Hippocampus, 36x51 px, Magnetic resonance
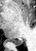 Posterior hippocampus: bounding box 8,40,22,45.